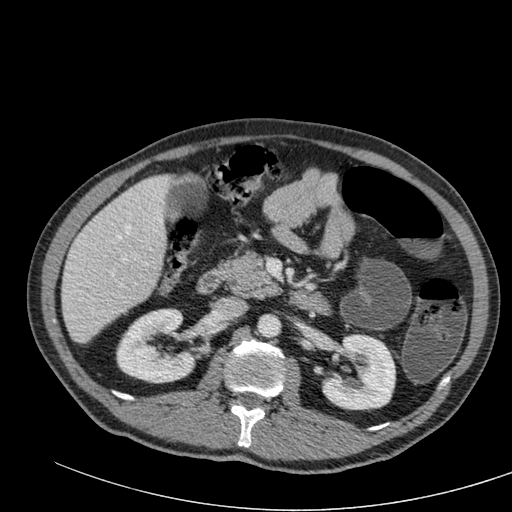

CT image
Liver = box=[62, 175, 170, 342].
Kidney = box=[117, 309, 193, 382]; box=[323, 335, 394, 409].